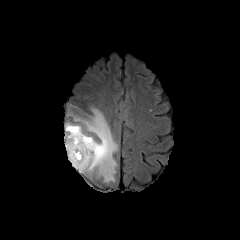
FLAIR MRI.
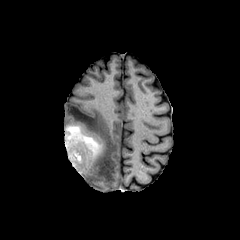
Same slice, T1-weighted MR.
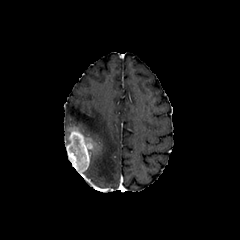
Post-contrast T1-weighted magnetic resonance.
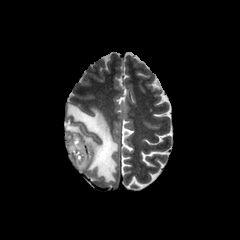
T2-weighted MRI.
Head. 240x240.
Findings:
- enhancing tumor: 66:131:92:173
- non-enhancing tumor core: 65:126:86:162, 83:137:102:158
- edema: 68:104:118:181